Field of view 240x240 mm
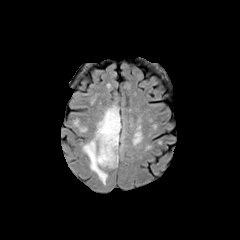
FLAIR MRI.
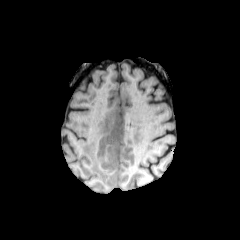
T1-weighted MR.
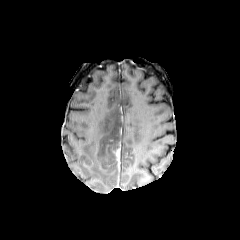
Post-contrast T1-weighted magnetic resonance.
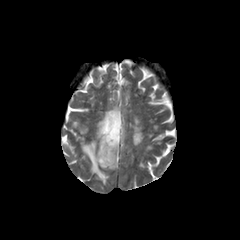
T2-weighted magnetic resonance.
Non-enhancing tumor core — [x1=108, y1=141, x2=119, y2=168].
Enhancing tumor — [x1=114, y1=144, x2=120, y2=169].
Edema — [x1=82, y1=105, x2=125, y2=184].